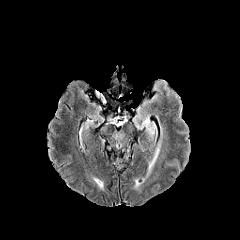
FLAIR MR image.
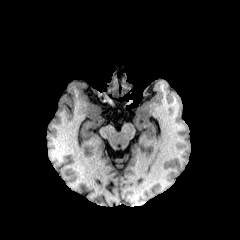
T1-weighted MR.
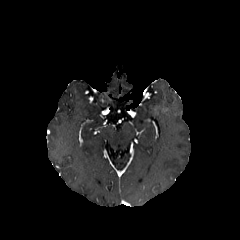
Post-contrast T1-weighted MR.
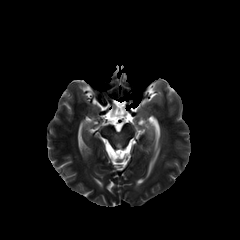
T2-weighted MRI.
Segmented structures:
- edema: bbox=[148, 147, 159, 171]; bbox=[136, 121, 154, 138]